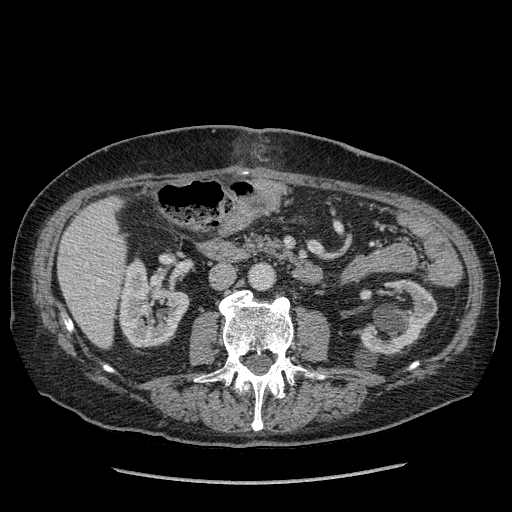
Image size 512x512. Abdomen. CT scan slice.
3 kidney regions are bounded by (120, 260, 188, 346), (361, 290, 371, 298), (361, 280, 436, 353). The liver is located at (58, 198, 125, 347).